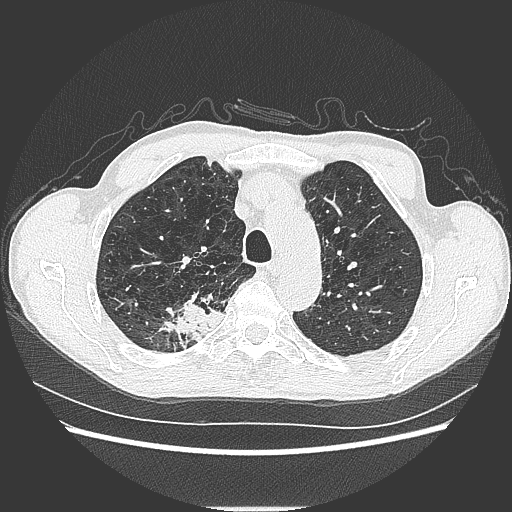
CT scan slice.
• lung tumor: (x1=152, y1=291, x2=227, y2=351)